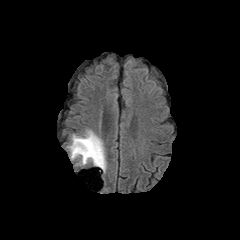
FLAIR MRI.
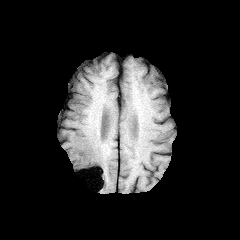
T1-weighted MRI.
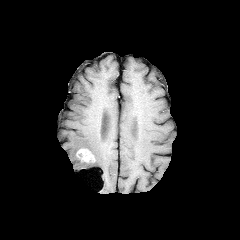
Same slice, post-contrast T1-weighted MR.
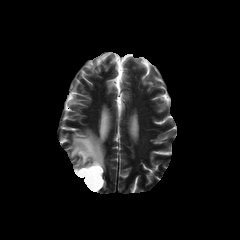
T2-weighted MRI.
Head
Enhancing tumor: bounding box (x1=76, y1=148, x2=95, y2=162).
Non-enhancing tumor core: bounding box (x1=93, y1=155, x2=101, y2=169).
Edema: bounding box (x1=67, y1=128, x2=107, y2=173).